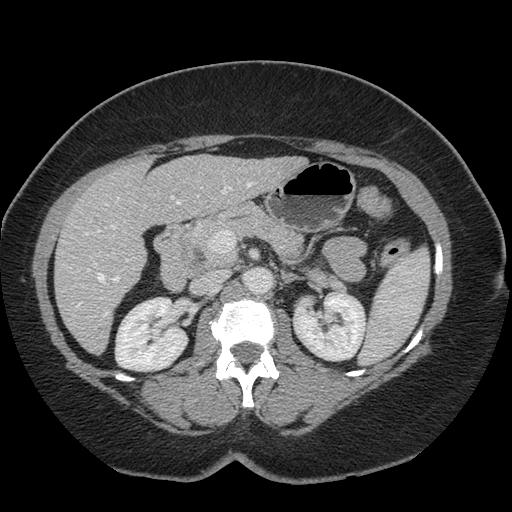
CT image, Liver

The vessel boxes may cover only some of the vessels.
Hepatic vessel — 94,263,96,266; 116,198,119,202; 87,270,89,271; 171,197,174,199; 222,186,231,194; 113,277,119,281; 98,274,104,282; 104,312,107,315; 176,201,180,204; 197,196,199,197; 247,182,253,186; 111,226,115,228; 97,229,100,232.